Image size 512x512 | Image width 398 mm | Computed tomography 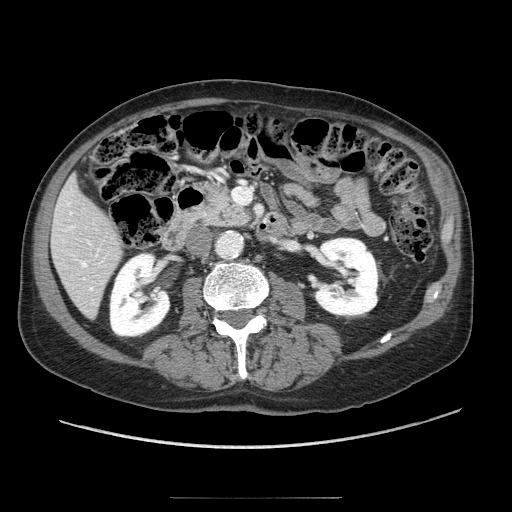 • pancreatic tumor: bbox=[214, 192, 226, 207]
• pancreas: bbox=[206, 186, 248, 226]